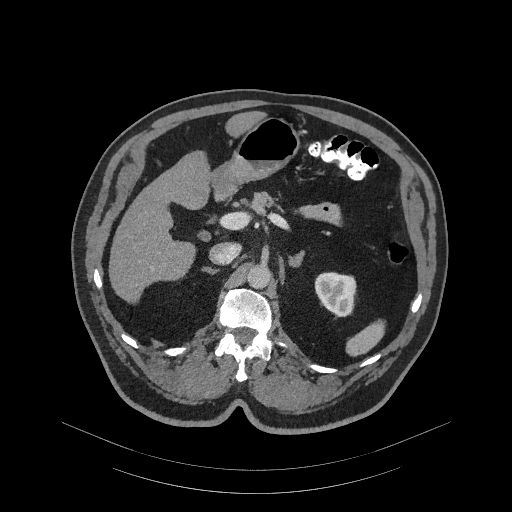
Image size 512x512 | Computed tomography

<segmentation>
  <pancreas>region(250, 191, 274, 212)</pancreas>
</segmentation>